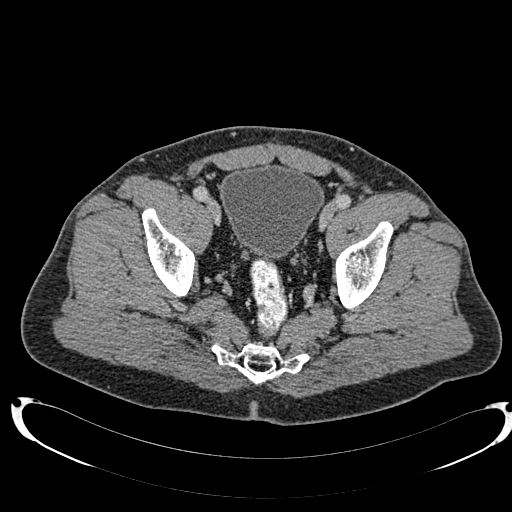
CT image, Lower abdomen
urinary bladder: (220, 163, 324, 261)